CT scan slice | Abdomen

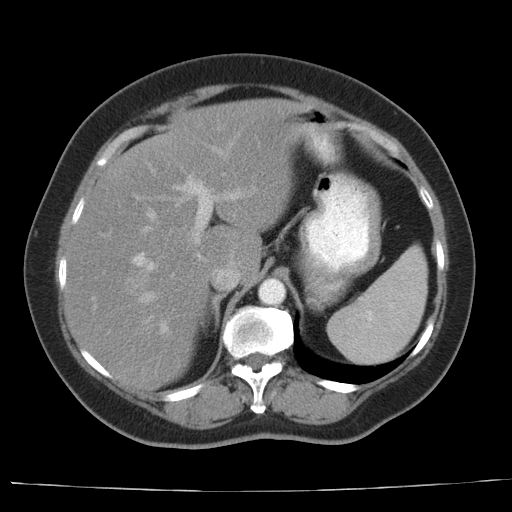 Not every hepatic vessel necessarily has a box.
Annotated regions:
* hepatic vessel: l=143, t=228, r=148, b=230; l=147, t=211, r=154, b=218; l=132, t=254, r=153, b=269; l=160, t=324, r=166, b=330; l=176, t=178, r=214, b=242; l=141, t=293, r=152, b=301